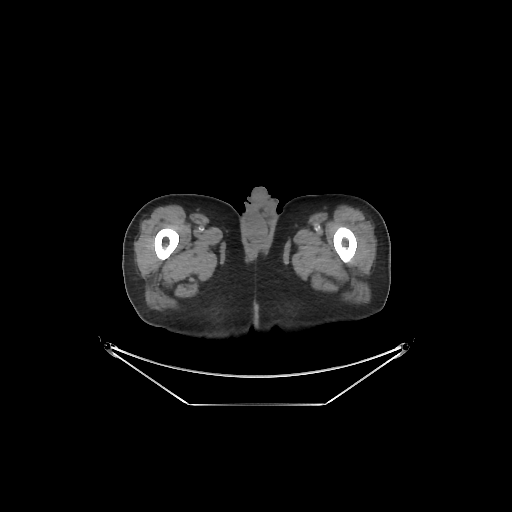
Computed tomography.
<segmentation>
  <bone>bbox(154, 226, 178, 260); bbox(333, 227, 356, 262)</bone>
</segmentation>